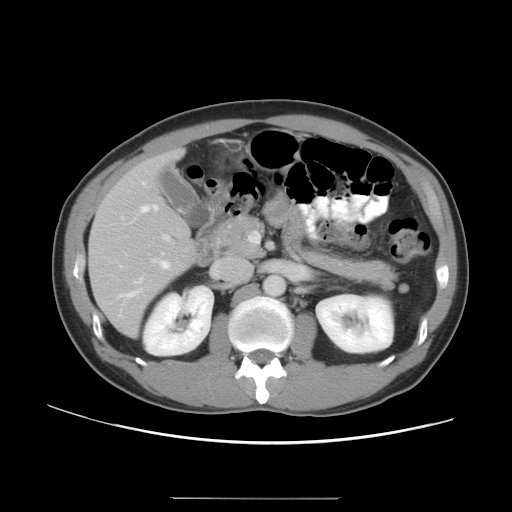 CT slice; Liver
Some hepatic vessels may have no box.
5 hepatic vessel regions appear at region(119, 277, 143, 298); region(153, 253, 170, 268); region(163, 235, 169, 240); region(143, 182, 146, 184); region(140, 204, 158, 212).